FLAIR MR image.
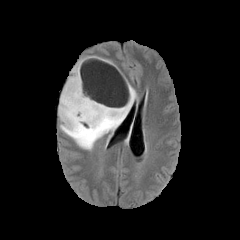
T1-weighted magnetic resonance.
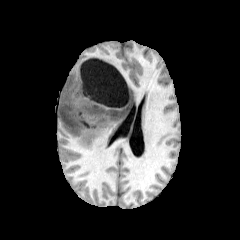
Post-contrast T1-weighted MR image.
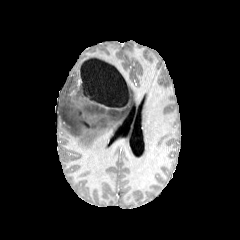
T2-weighted magnetic resonance.
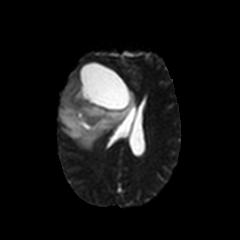
240x240
{
  "edema": [
    "[x1=58, y1=59, x2=137, y2=149]"
  ],
  "non-enhancing_tumor_core": [
    "[x1=60, y1=107, x2=84, y2=133]",
    "[x1=77, y1=78, x2=129, y2=118]"
  ]
}